Field of view 375 mm wide, 2.50 mm slice spacing, Slice 62/89, Computed tomography 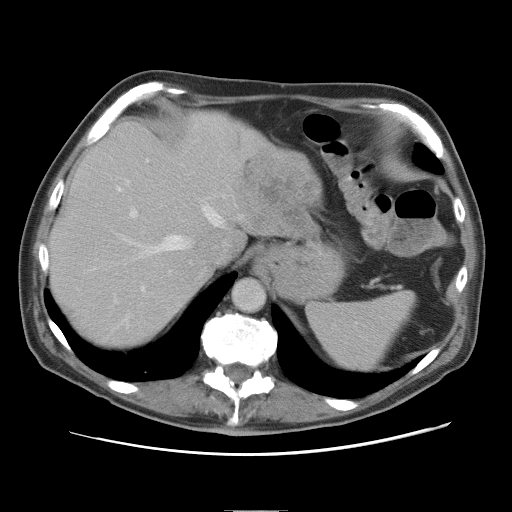

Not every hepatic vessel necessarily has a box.
Hepatic vessel: box(131, 211, 137, 217); box(147, 159, 148, 161); box(123, 319, 127, 323); box(142, 287, 145, 290); box(126, 239, 135, 244); box(238, 215, 243, 220); box(118, 187, 121, 190); box(115, 298, 118, 302); box(149, 236, 187, 252); box(126, 181, 130, 184); box(204, 207, 222, 225).
Liver tumor: box(242, 153, 316, 233).